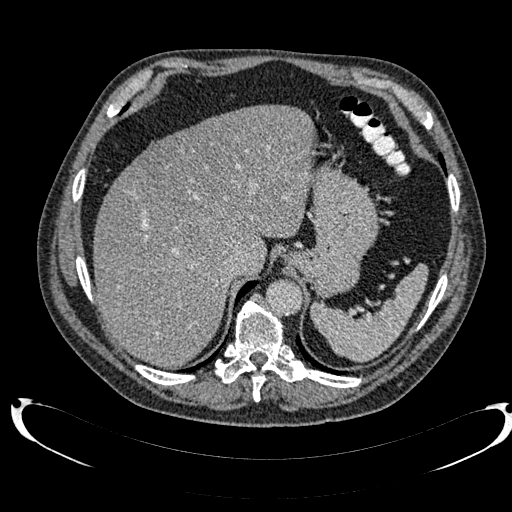
CT image.
hepatic lesion: (left=136, top=111, right=268, bottom=217) | liver: (left=149, top=131, right=181, bottom=148), (left=93, top=106, right=314, bottom=368)